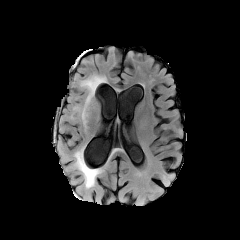
FLAIR MR.
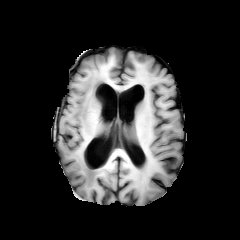
T1-weighted magnetic resonance.
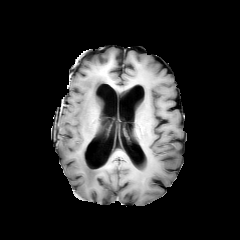
Post-contrast T1-weighted magnetic resonance.
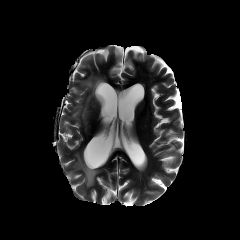
T2-weighted magnetic resonance.
240x240 px
2 edema regions are located at {"x1": 81, "y1": 76, "x2": 104, "y2": 102}, {"x1": 67, "y1": 148, "x2": 100, "y2": 188}.